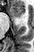
MR
<segmentation>
  <anterior_hippocampus>x1=11, y1=5, x2=24, y2=18</anterior_hippocampus>
</segmentation>